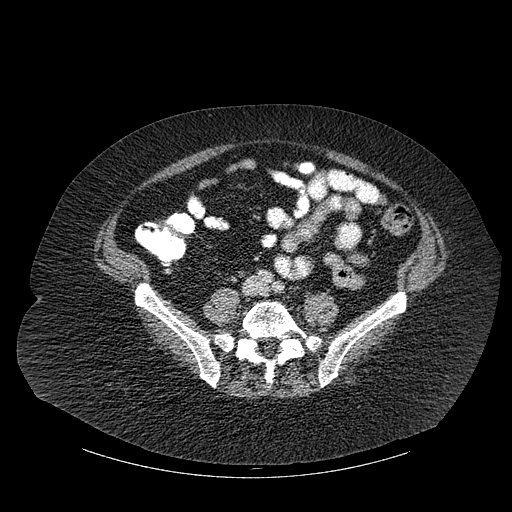 CT slice
4 bone regions appear at <bbox>135, 283, 219, 387</bbox>, <bbox>318, 292, 406, 386</bbox>, <bbox>215, 334, 233, 351</bbox>, <bbox>236, 302, 320, 383</bbox>.